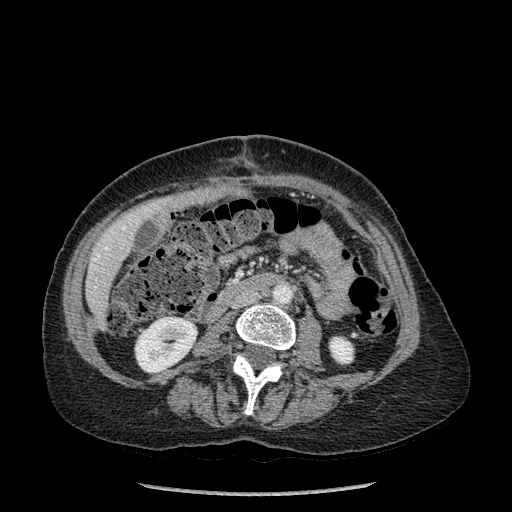
CT image

2 bone regions are bounded by rect(233, 354, 282, 414); rect(236, 303, 295, 350). 2 kidney regions appear at rect(330, 337, 352, 363); rect(135, 317, 196, 372). The liver is bounded by rect(86, 203, 162, 330).